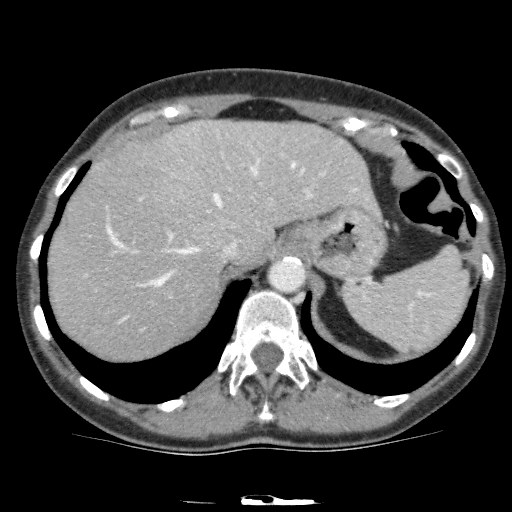
CT slice, 512x512
The liver appears at {"x1": 49, "y1": 119, "x2": 381, "y2": 359}.